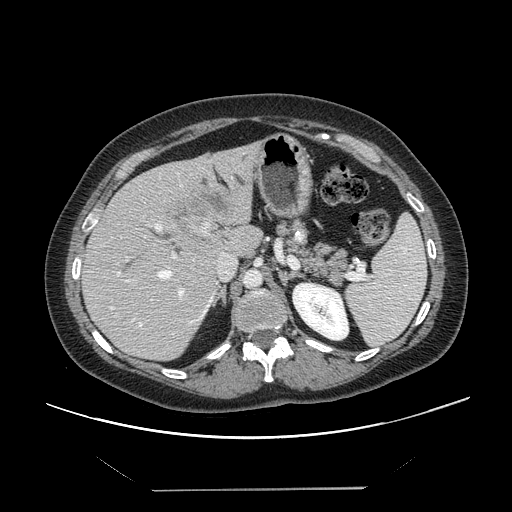 Abdomen; CT scan slice

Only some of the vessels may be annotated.
Hepatic vessel at region(125, 257, 128, 259); region(126, 280, 131, 281); region(139, 323, 141, 326); region(217, 252, 235, 279); region(157, 267, 172, 279); region(171, 253, 176, 258); region(110, 307, 113, 309); region(153, 222, 162, 231); region(177, 287, 185, 299); region(117, 272, 119, 275).
Liver tumor at region(170, 185, 230, 245).